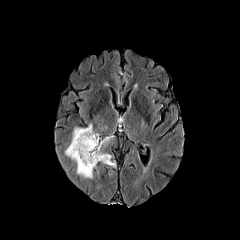
FLAIR MR.
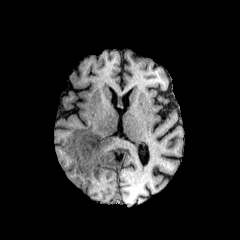
Same slice, T1-weighted MRI.
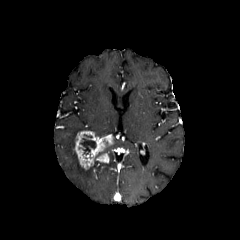
Post-contrast T1-weighted magnetic resonance of the same slice.
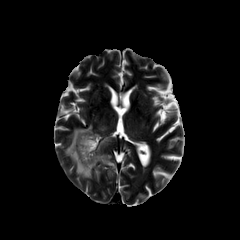
T2-weighted MR of the same slice.
non-enhancing tumor core: 78,138,96,155 | enhancing tumor: 96,152,109,163; 73,130,113,170 | edema: 65,124,104,179; 101,161,116,179